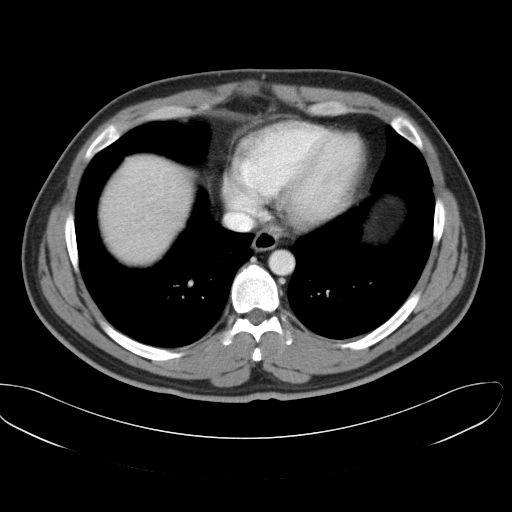

Liver, CT slice, 512x512 px
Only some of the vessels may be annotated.
<segmentation>
  <hepatic_vessel>225,215,249,231</hepatic_vessel>
</segmentation>